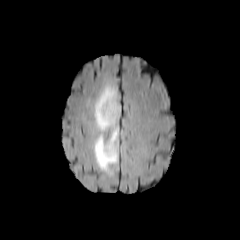
FLAIR magnetic resonance.
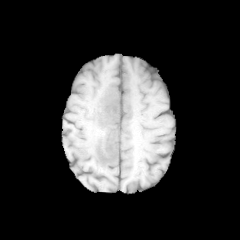
Same slice, T1-weighted MR image.
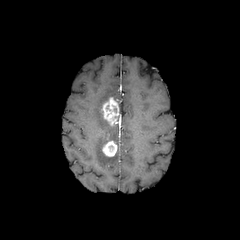
Same slice, post-contrast T1-weighted MR.
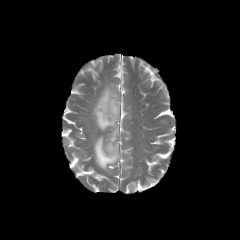
T2-weighted MR image.
Head. 240x240 px.
Segmented structures:
* enhancing tumor: <bbox>102, 141, 117, 157</bbox>, <bbox>102, 96, 119, 126</bbox>
* edema: <bbox>94, 85, 120, 172</bbox>